FLAIR MRI.
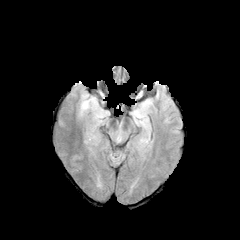
T1-weighted MR.
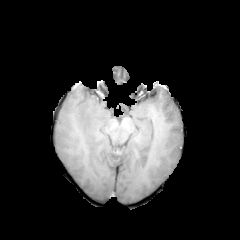
Post-contrast T1-weighted MR.
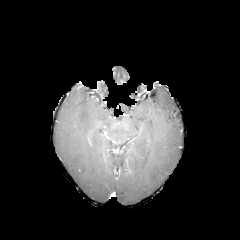
T2-weighted MR.
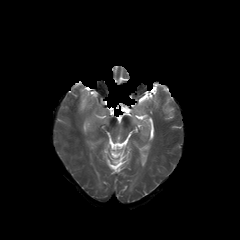
Head
Annotated regions:
- edema: 78,89,105,131; 83,120,103,145; 133,100,150,128